Liver. CT image. Slice 14 of 47. Image width 383 mm. 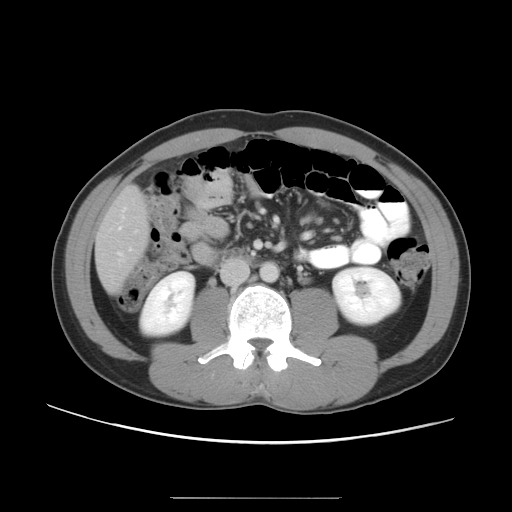

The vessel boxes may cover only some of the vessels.
Hepatic vessel — (119,226,121,228), (118,252,124,260), (122,208,126,217), (135,230,137,232).